Slice index 98. Field of view 240x240 mm.
FLAIR magnetic resonance.
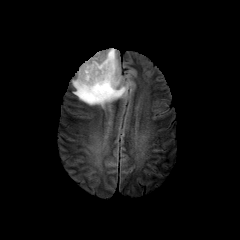
T1-weighted MR.
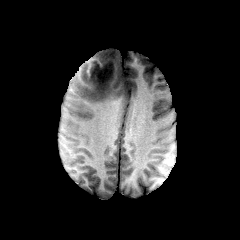
Post-contrast T1-weighted magnetic resonance.
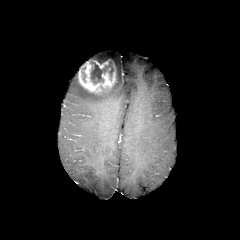
T2-weighted MR image.
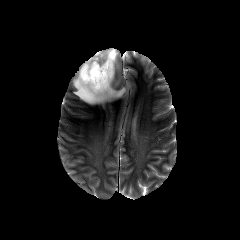
Enhancing tumor: bounding box <box>78,62,115,93</box>.
Edema: bounding box <box>72,48,129,107</box>.
Non-enhancing tumor core: bounding box <box>89,86,109,95</box>, <box>89,58,116,84</box>, <box>81,66,85,81</box>.